Lower abdomen, Computed tomography, Slice index 153 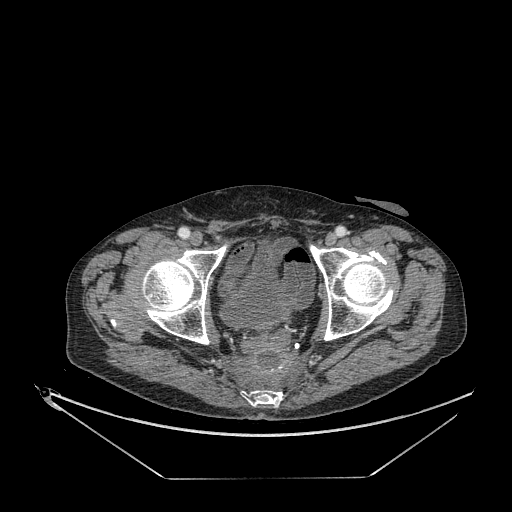
urinary bladder: rect(220, 240, 290, 326)